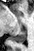

MR image | Medial temporal lobe
<segmentation>
  <posterior_hippocampus>(9,28,26,41)</posterior_hippocampus>
</segmentation>